MR | Slice index 17 | Medial temporal lobe
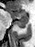

Posterior hippocampus: bounding box box=[13, 19, 27, 27].
Anterior hippocampus: bounding box box=[11, 10, 27, 19].